Slice 93 of 155, Head
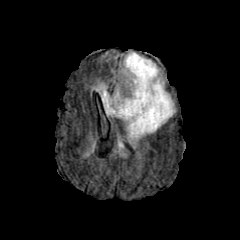
FLAIR magnetic resonance.
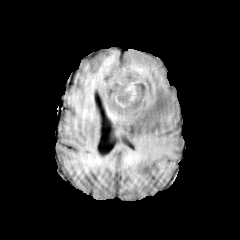
Same slice, T1-weighted MRI.
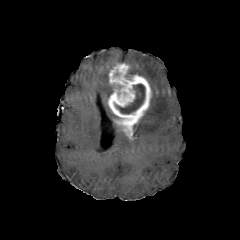
Post-contrast T1-weighted magnetic resonance.
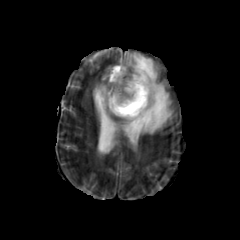
T2-weighted MRI of the same slice.
enhancing tumor: (107, 63, 151, 125) | edema: (123, 51, 175, 140), (95, 83, 117, 116) | non-enhancing tumor core: (116, 84, 145, 114)